Image width 429 mm | CT scan slice

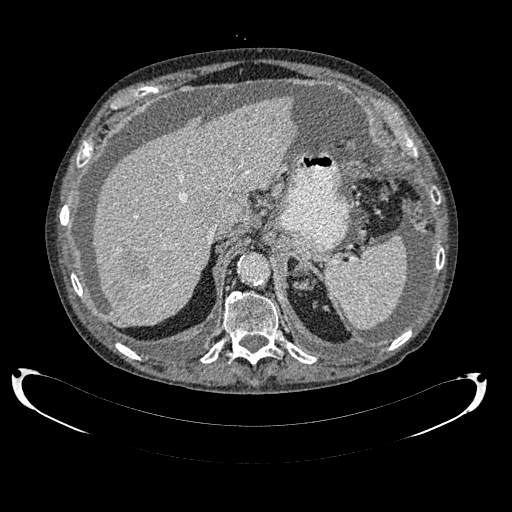
liver: box=[93, 96, 295, 325] | focal liver lesion: box=[122, 248, 148, 278]; box=[109, 282, 125, 301]; box=[285, 126, 293, 135]; box=[193, 194, 217, 225]